FLAIR MRI.
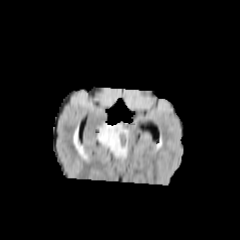
T1-weighted MRI.
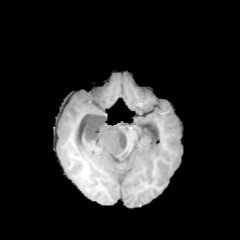
Post-contrast T1-weighted magnetic resonance.
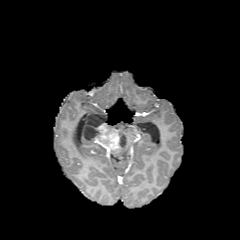
T2-weighted MR.
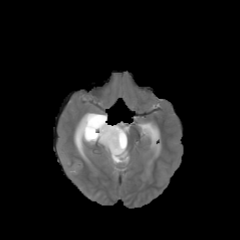
Brain, Image size 240x240
<segmentation>
  <enhancing_tumor>rect(94, 122, 122, 154)</enhancing_tumor>
  <edema>rect(114, 122, 129, 143); rect(104, 144, 129, 159); rect(79, 118, 84, 143)</edema>
  <non-enhancing_tumor_core>rect(82, 113, 106, 146); rect(119, 131, 128, 152)</non-enhancing_tumor_core>
</segmentation>